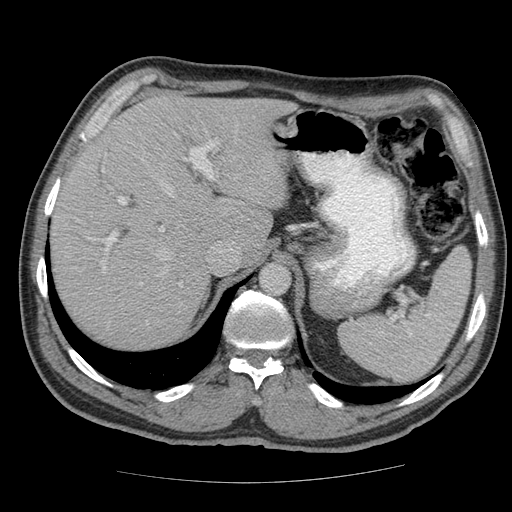

CT
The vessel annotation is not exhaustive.
Segmented structures:
• hepatic vessel: l=119, t=198, r=125, b=204; l=159, t=228, r=163, b=232; l=157, t=248, r=170, b=260; l=90, t=238, r=96, b=241; l=159, t=179, r=173, b=195; l=178, t=283, r=181, b=286; l=185, t=143, r=214, b=179; l=100, t=232, r=116, b=269